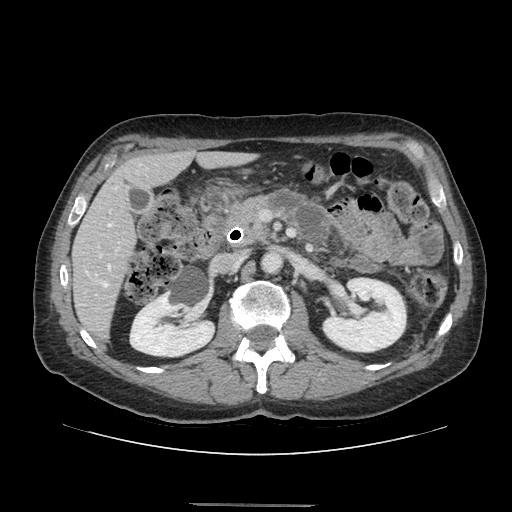 CT. Abdomen.
The pancreas is at region(208, 198, 265, 243). The pancreatic tumor is bounded by region(213, 220, 227, 232).